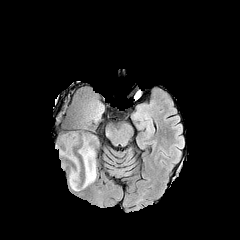
FLAIR MR.
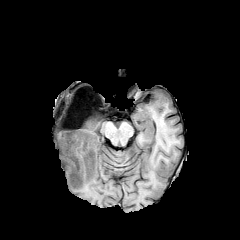
T1-weighted MRI of the same slice.
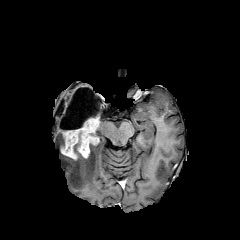
Post-contrast T1-weighted MRI of the same slice.
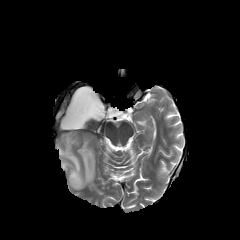
T2-weighted MR of the same slice.
Brain
2 non-enhancing tumor core regions are bounded by rect(77, 96, 102, 128); rect(64, 130, 98, 162). The edema lies within rect(63, 144, 97, 190). 3 enhancing tumor regions appear at rect(61, 131, 77, 159); rect(80, 114, 99, 132); rect(78, 137, 91, 157).